Slice 12 of 689, CT slice, Field of view 360x360 mm 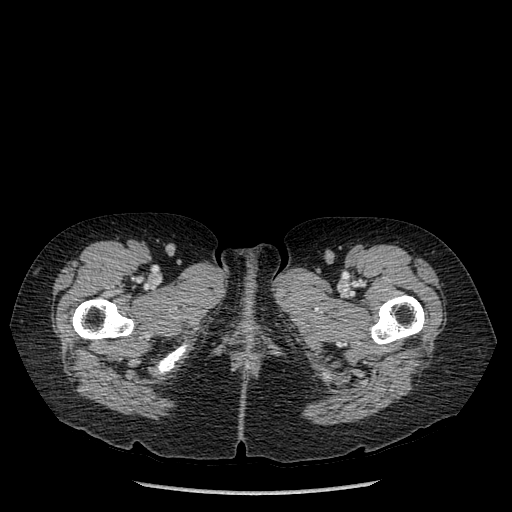

Bone: bounding box <box>155,344,188,373</box>, <box>71,298,134,341</box>, <box>370,295,425,344</box>.